Head. Field of view 240 mm wide, 1.00 mm slice spacing.
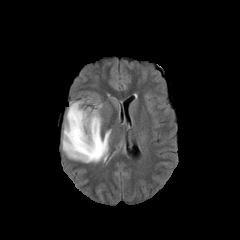
FLAIR MRI.
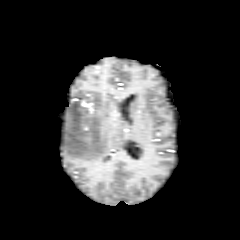
Same slice, T1-weighted magnetic resonance.
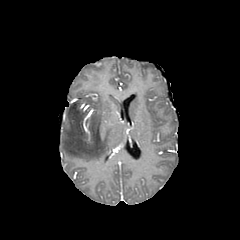
Post-contrast T1-weighted MR.
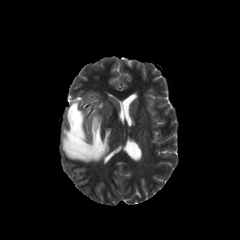
Same slice, T2-weighted MR image.
Edema = box(63, 102, 110, 162).